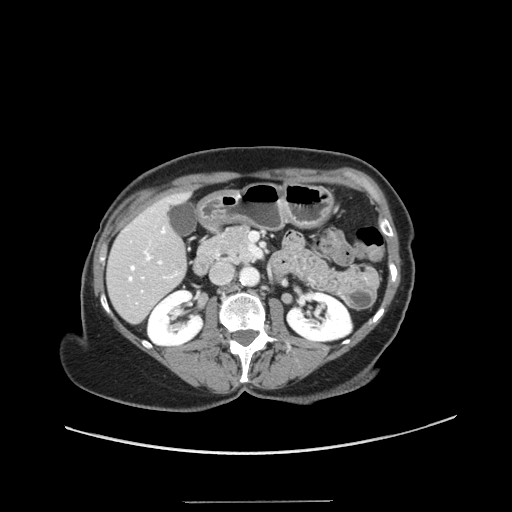 CT slice, Liver
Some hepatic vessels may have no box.
{
  "hepatic_vessel": [
    "(162,227,165,232)",
    "(164,276,168,277)",
    "(144,250,151,259)",
    "(159,261,161,263)",
    "(129,277,131,279)",
    "(131,266,134,269)"
  ]
}